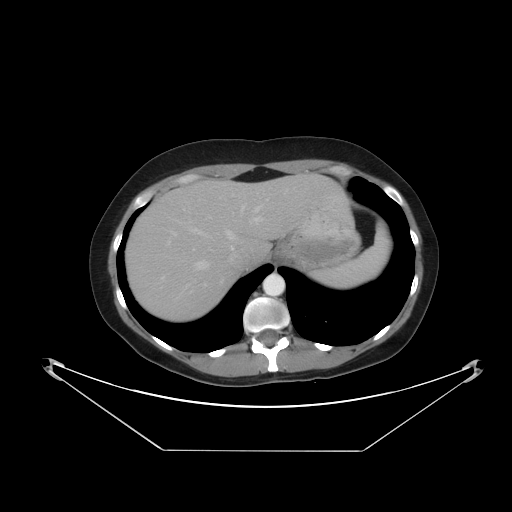
Image size 512x512; CT image; Abdomen

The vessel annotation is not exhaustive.
Annotated regions:
* hepatic vessel: [x1=172, y1=232, x2=176, y2=235], [x1=249, y1=217, x2=260, y2=223], [x1=226, y1=231, x2=237, y2=241], [x1=162, y1=277, x2=163, y2=279], [x1=195, y1=260, x2=209, y2=269], [x1=190, y1=228, x2=213, y2=238], [x1=255, y1=207, x2=259, y2=210], [x1=229, y1=259, x2=231, y2=261], [x1=241, y1=206, x2=243, y2=210]